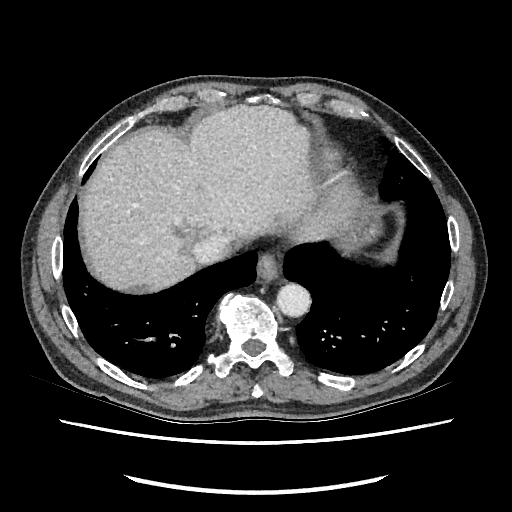 Image size 512x512. Abdomen. CT.

The liver is at box(82, 105, 311, 292). 2 hepatic lesion regions are located at box(172, 222, 208, 254); box(129, 285, 149, 292).